Slice 62/155
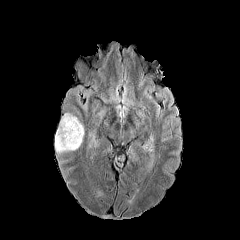
FLAIR magnetic resonance.
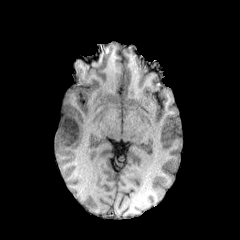
T1-weighted MR.
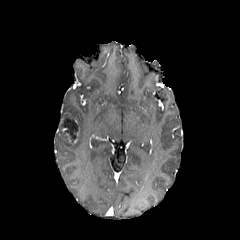
Post-contrast T1-weighted MR image.
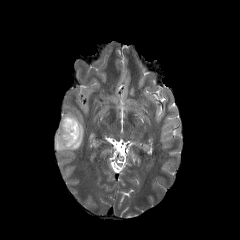
T2-weighted MRI.
Edema: bounding box region(55, 114, 84, 152).
Non-enhancing tumor core: bounding box region(58, 113, 78, 143).